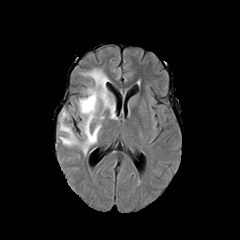
FLAIR magnetic resonance.
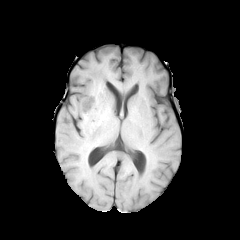
T1-weighted MR image of the same slice.
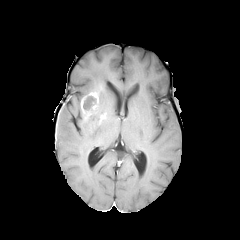
Post-contrast T1-weighted MR image of the same slice.
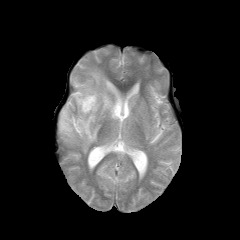
T2-weighted magnetic resonance.
Brain.
Enhancing tumor = region(80, 86, 101, 113).
Edema = region(58, 68, 118, 154).
Non-enhancing tumor core = region(83, 96, 98, 117).